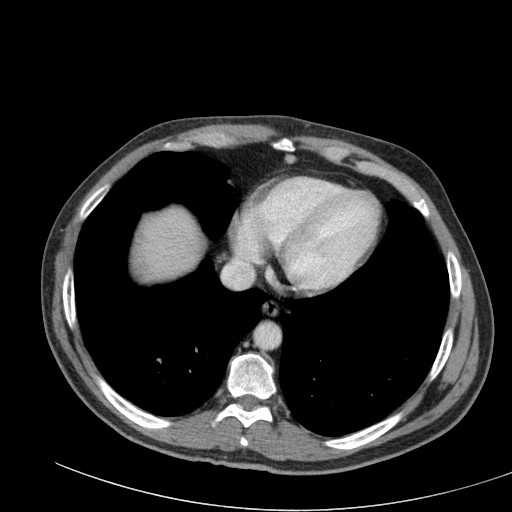
CT image

- liver: [136,209,198,278]